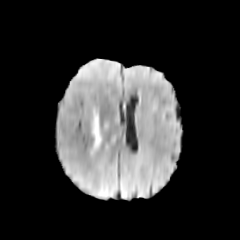
FLAIR MR image.
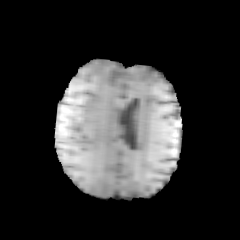
T1-weighted magnetic resonance.
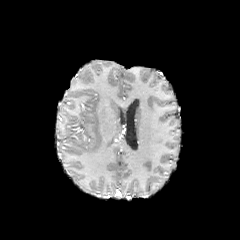
Post-contrast T1-weighted MR of the same slice.
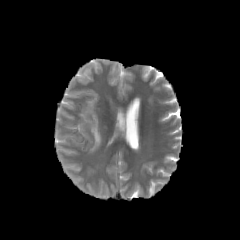
T2-weighted MR image.
240x240 px. Head.
The edema lies within bbox=[89, 112, 102, 154].